FLAIR magnetic resonance.
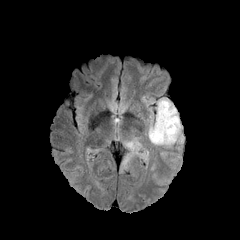
T1-weighted magnetic resonance.
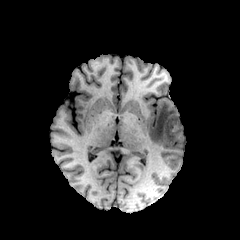
Post-contrast T1-weighted MRI.
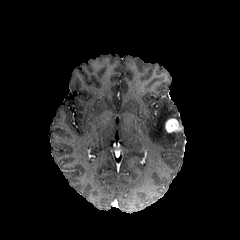
T2-weighted magnetic resonance.
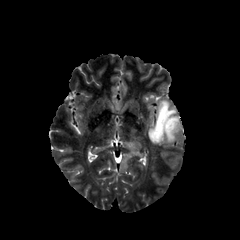
Head
Edema = (x1=122, y1=137, x2=141, y2=154), (x1=148, y1=99, x2=178, y2=144).
Enhancing tumor = (x1=165, y1=119, x2=182, y2=132).